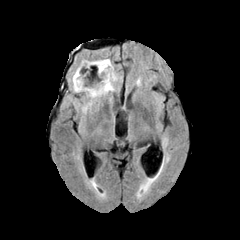
FLAIR MR.
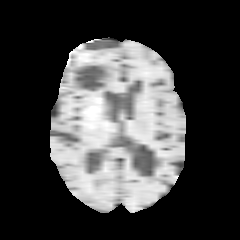
T1-weighted MRI of the same slice.
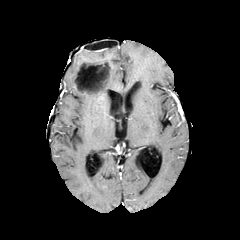
Post-contrast T1-weighted MR image.
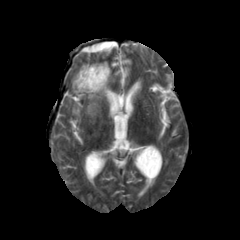
Same slice, T2-weighted magnetic resonance.
Head.
Edema: [x1=71, y1=59, x2=120, y2=113], [x1=86, y1=76, x2=101, y2=85].
Non-enhancing tumor core: [x1=98, y1=67, x2=109, y2=81], [x1=87, y1=73, x2=97, y2=81], [x1=77, y1=74, x2=103, y2=91].